Computed tomography

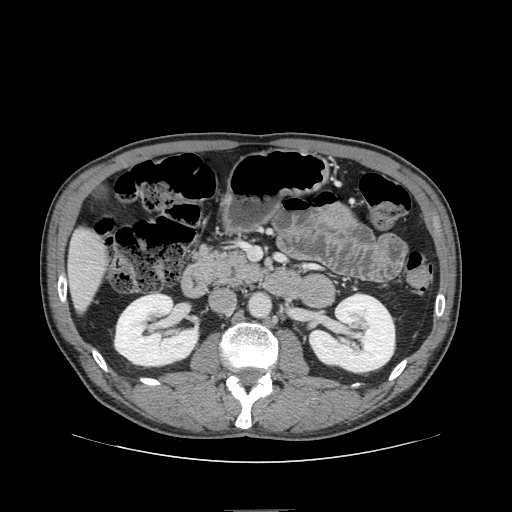

pancreas:
  - (x1=198, y1=247, x2=265, y2=288)